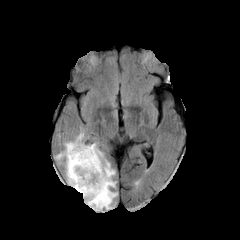
FLAIR MR image.
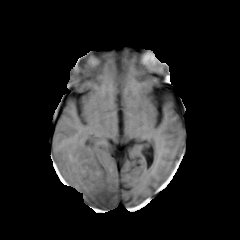
Same slice, T1-weighted MR.
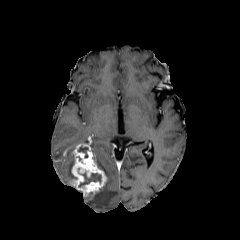
Post-contrast T1-weighted MR image of the same slice.
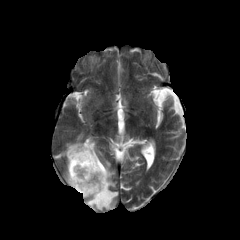
Same slice, T2-weighted magnetic resonance.
Image size 240x240; Head
- edema: 54:133:89:181, 84:141:117:211
- enhancing tumor: 69:137:107:198
- non-enhancing tumor core: 79:173:100:186